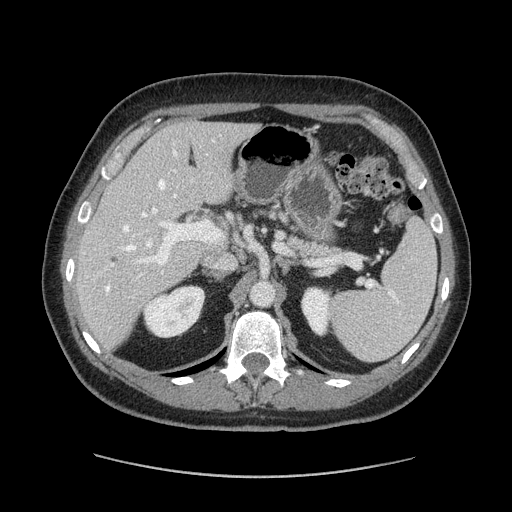
Abdomen. CT slice. {"pancreas": ["bbox=[290, 237, 340, 257]", "bbox=[255, 210, 286, 222]"]}